FLAIR MR image.
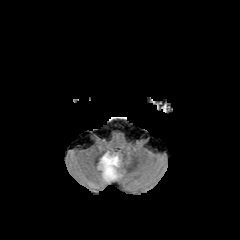
T1-weighted magnetic resonance.
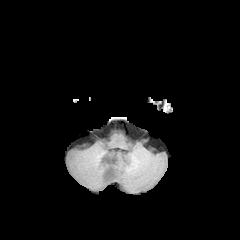
Post-contrast T1-weighted MRI.
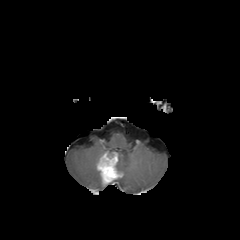
T2-weighted magnetic resonance.
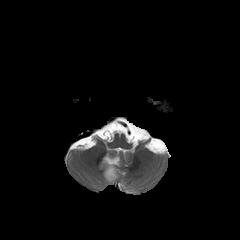
Image size 240x240
Findings:
- non-enhancing tumor core: box(98, 152, 117, 183)
- enhancing tumor: box(100, 158, 116, 177)